CT slice. Abdomen. Image size 512x512.
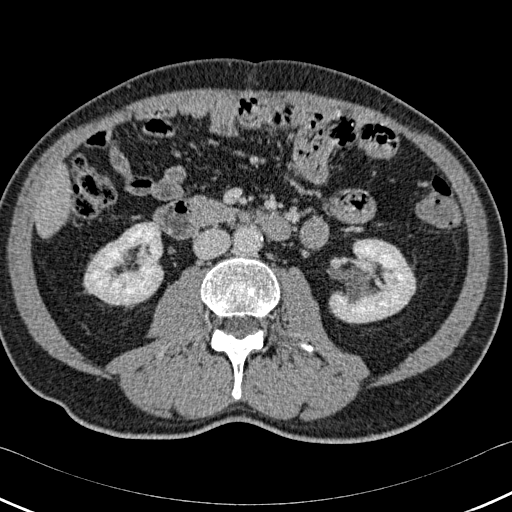
{"liver": ["x1=34 y1=168 x2=71 y2=236"], "bone": ["x1=301 y1=344 x2=312 y2=351", "x1=200 y1=257 x2=279 y2=317", "x1=211 y1=329 x2=263 y2=399"], "kidney": ["x1=330 y1=240 x2=415 y2=322", "x1=84 y1=223 x2=162 y2=304"]}